FLAIR MR image.
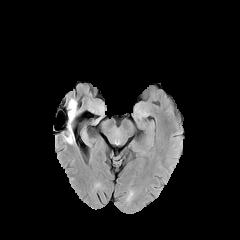
T1-weighted MR.
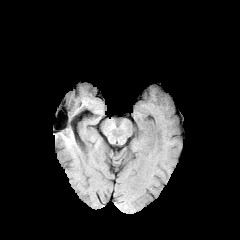
Post-contrast T1-weighted MR image.
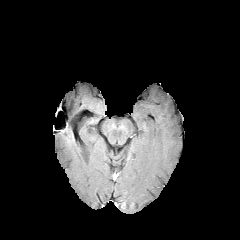
T2-weighted MR.
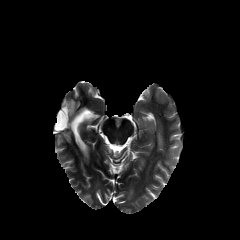
Brain
<segmentation>
  <edema>region(65, 98, 80, 142)</edema>
</segmentation>